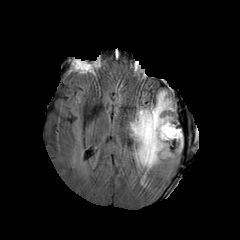
FLAIR MRI.
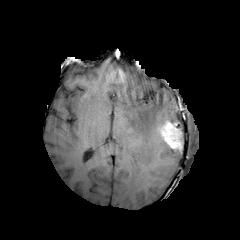
Same slice, T1-weighted MR image.
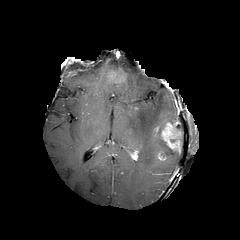
Post-contrast T1-weighted MR.
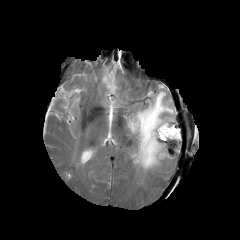
T2-weighted magnetic resonance of the same slice.
Head. Image size 240x240.
2 edema regions are bounded by 175 124 182 153, 127 90 176 173. The non-enhancing tumor core lies within 166 137 180 151. The enhancing tumor appears at 160 122 180 143.